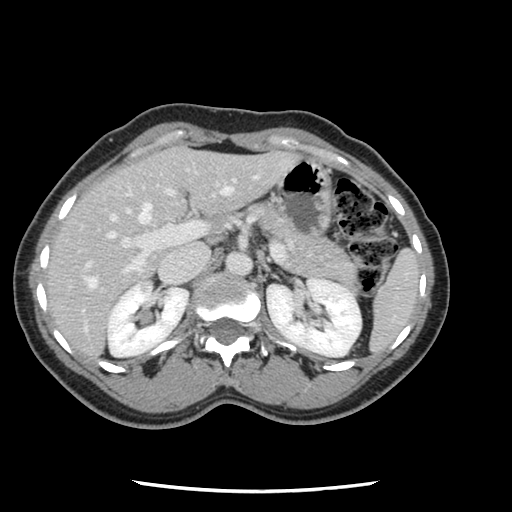
Image size 512x512, CT scan slice
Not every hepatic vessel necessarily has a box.
Hepatic vessel = [138, 203, 150, 222], [220, 185, 232, 194], [166, 189, 172, 193], [121, 221, 204, 270], [108, 232, 114, 236], [82, 274, 96, 287], [254, 175, 257, 177], [110, 214, 115, 219], [86, 263, 89, 266], [232, 179, 234, 182].